Brain | Image size 240x240
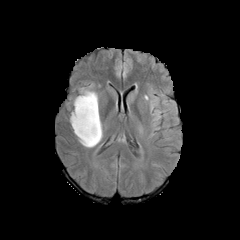
FLAIR magnetic resonance.
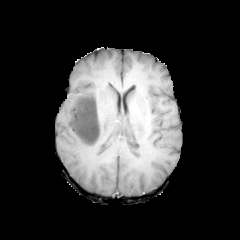
T1-weighted MR.
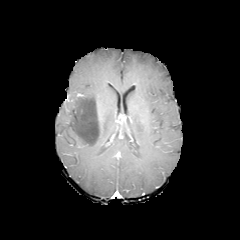
Post-contrast T1-weighted MRI of the same slice.
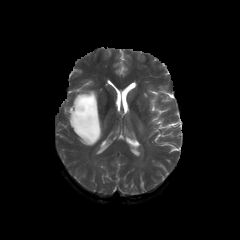
T2-weighted MRI.
Annotated regions:
• non-enhancing tumor core: <box>72,93,99,141</box>
• edema: <box>78,87,99,110</box>, <box>67,95,104,148</box>, <box>147,94,165,129</box>